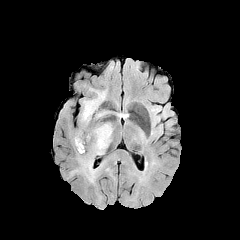
FLAIR MR.
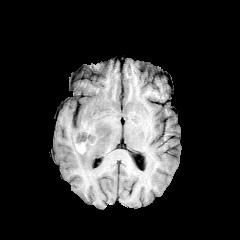
T1-weighted magnetic resonance.
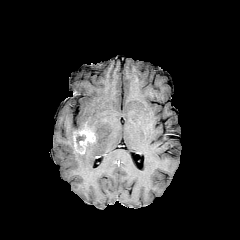
Post-contrast T1-weighted magnetic resonance.
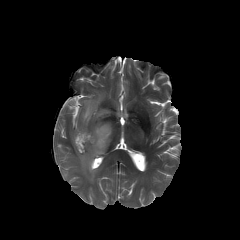
T2-weighted MR of the same slice.
240x240.
The enhancing tumor appears at <box>73,130,95,154</box>. 4 edema regions appear at <box>80,89,106,124</box>, <box>115,111,128,119</box>, <box>95,110,111,119</box>, <box>73,123,113,183</box>.